FLAIR MRI.
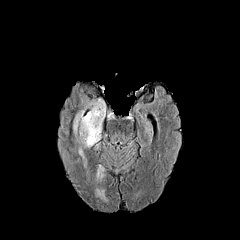
T1-weighted MR.
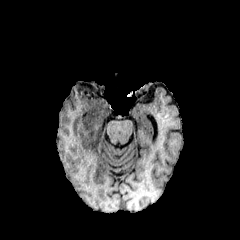
Post-contrast T1-weighted magnetic resonance.
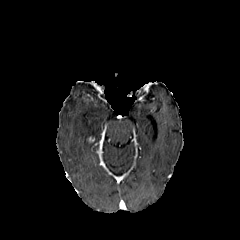
T2-weighted magnetic resonance.
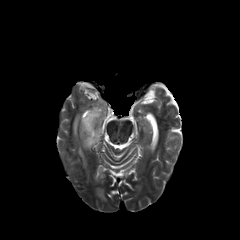
Image size 240x240.
edema: box(73, 99, 106, 147); box(97, 190, 104, 199)